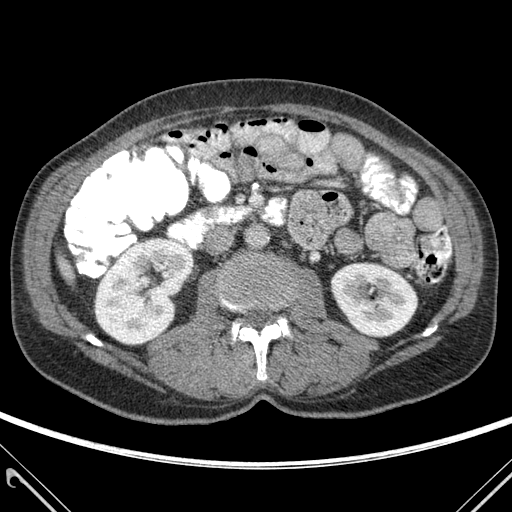

512x512; CT scan slice

Bone — [423,326,436,335], [222,263,289,309], [86,335,101,345], [232,318,289,379].
Kidney — [332,264,416,335], [95,239,187,343].
Liver — [58,254,66,267].